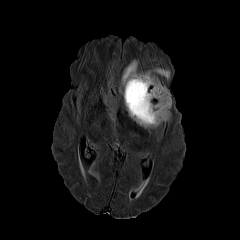
FLAIR MR.
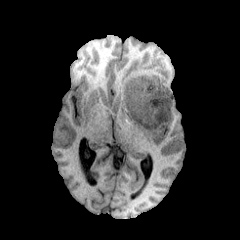
T1-weighted magnetic resonance.
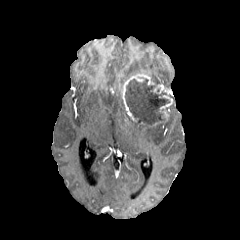
Post-contrast T1-weighted MRI.
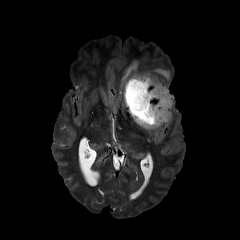
T2-weighted MR image of the same slice.
Head
non-enhancing tumor core: 124,78,170,125 | edema: 119,59,170,91; 136,122,162,133 | enhancing tumor: 159,101,171,123; 121,74,154,122; 153,84,164,93